CT 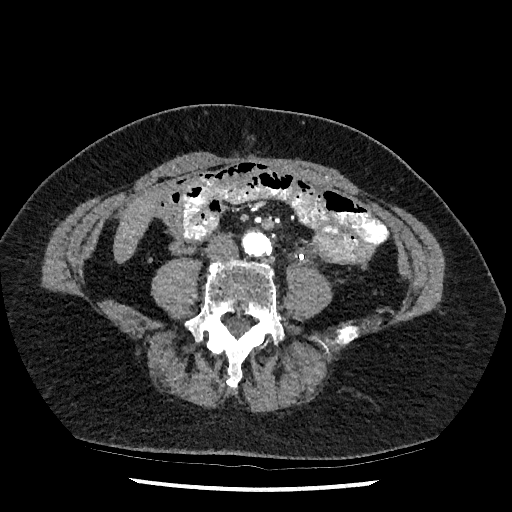

Liver — (114,198,155,260).